Image size 512x512; CT scan slice; Slice 60/80

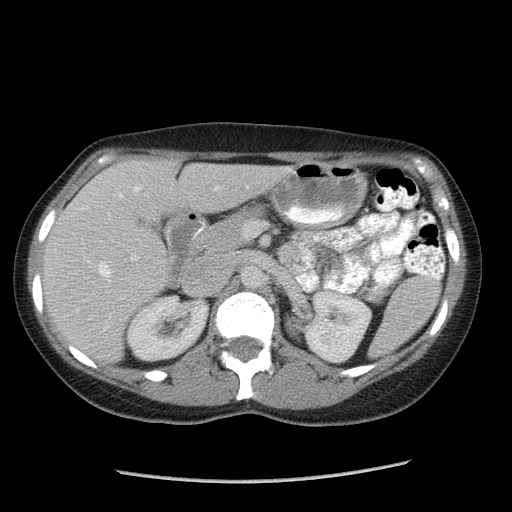 Spleen at l=371, t=277, r=439, b=355.